Slice index 85. Brain. Image size 240x240.
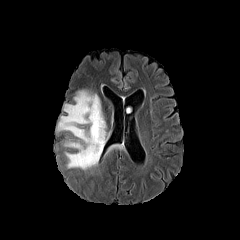
FLAIR magnetic resonance.
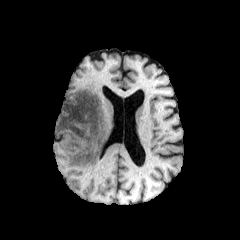
T1-weighted MR of the same slice.
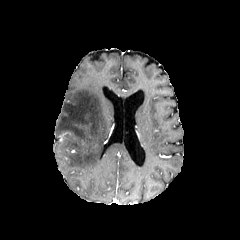
Post-contrast T1-weighted MR image.
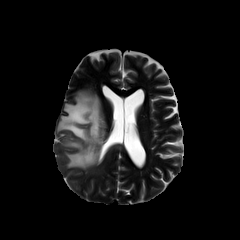
T2-weighted magnetic resonance.
edema:
  - 57 90 109 170